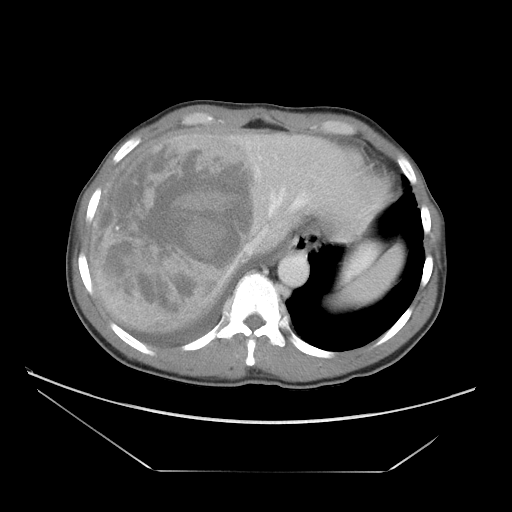 CT scan slice | Liver
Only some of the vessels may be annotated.
Liver tumor = <bbox>90, 134, 257, 327</bbox>.
Hepatic vessel = <bbox>226, 257, 239, 277</bbox>, <bbox>240, 250, 251, 256</bbox>, <bbox>288, 201, 296, 211</bbox>, <bbox>270, 187, 285, 211</bbox>.